Computed tomography; Slice 21/53

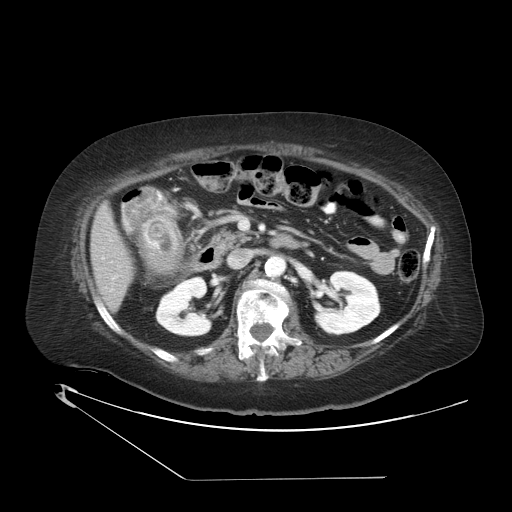

colon_tumor:
  - x1=125, y1=187, x2=182, y2=273